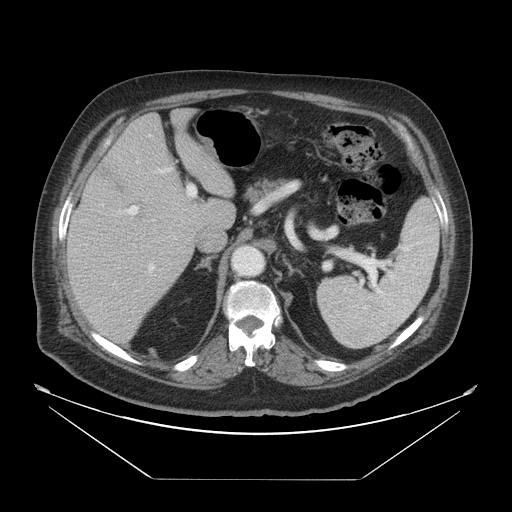
Image size 512x512. Abdomen. CT image.
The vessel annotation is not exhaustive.
Findings:
• liver tumor: box=[134, 203, 149, 227]; box=[95, 156, 144, 198]
• hepatic vessel: box=[196, 228, 225, 250]; box=[154, 167, 172, 173]; box=[117, 205, 138, 215]; box=[187, 185, 195, 196]; box=[136, 160, 138, 162]; box=[174, 237, 176, 239]; box=[148, 263, 154, 273]